Image width 350 mm, CT slice 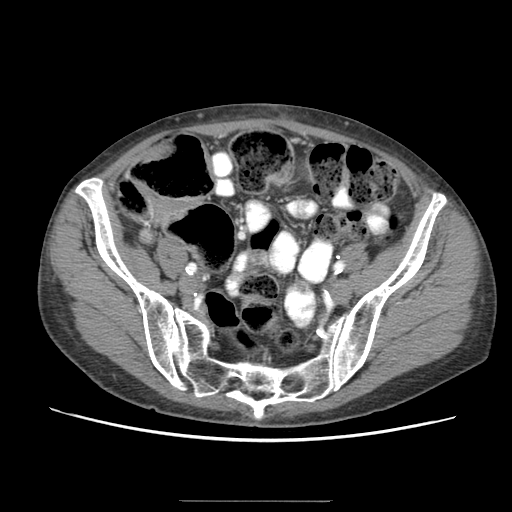

The colon tumor is located at l=267, t=164, r=291, b=183.